Abdomen; CT slice
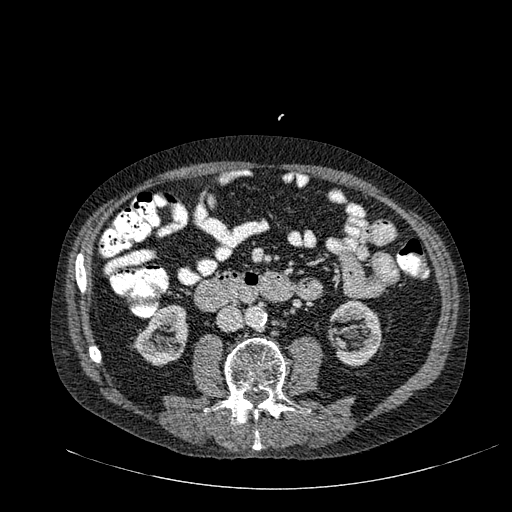
Kidney at [327, 301, 381, 366], [133, 305, 188, 366].